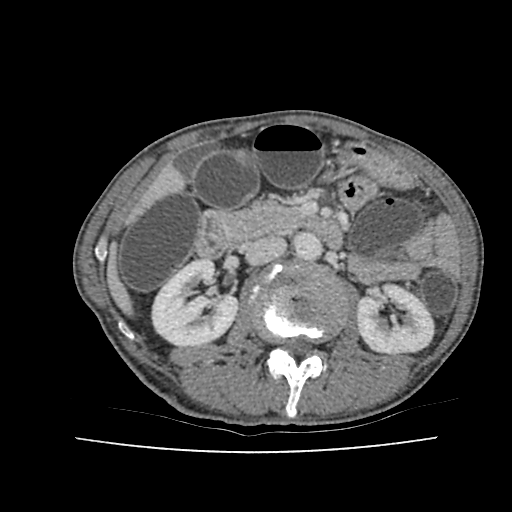

Abdomen. 512x512. CT.

Liver: bounding box box(143, 169, 179, 206); box(112, 258, 128, 307).
Kidney: bounding box box(358, 286, 433, 352); box(153, 259, 237, 345).